Field of view 367x367 mm, 512x512 px, CT
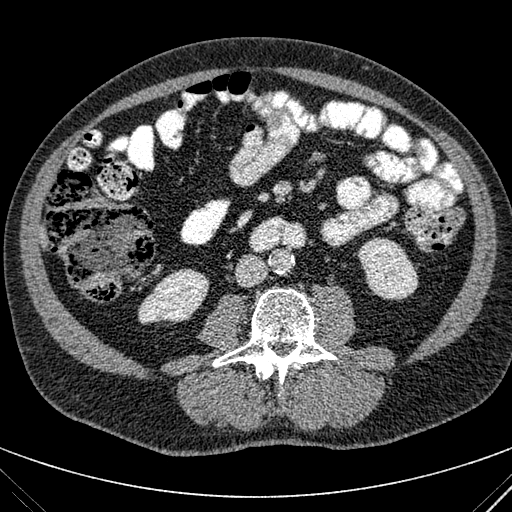
The liver lies within box(40, 225, 46, 248). 2 kidney regions are bounded by box(139, 269, 208, 323); box(358, 238, 417, 298).